FLAIR magnetic resonance.
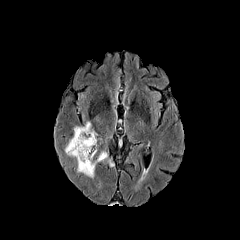
T1-weighted MR.
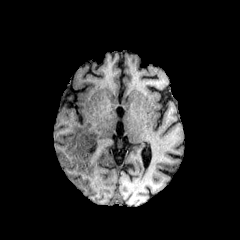
Post-contrast T1-weighted magnetic resonance.
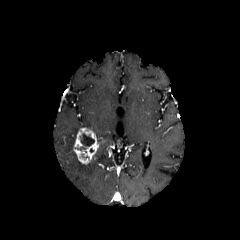
T2-weighted MR.
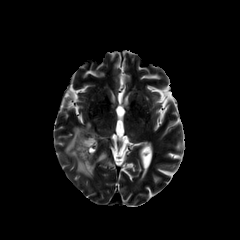
The non-enhancing tumor core is at x1=79, y1=133, x2=94, y2=146. The edema is at x1=65, y1=126, x2=114, y2=178. The enhancing tumor is bounded by x1=73, y1=128, x2=98, y2=164.